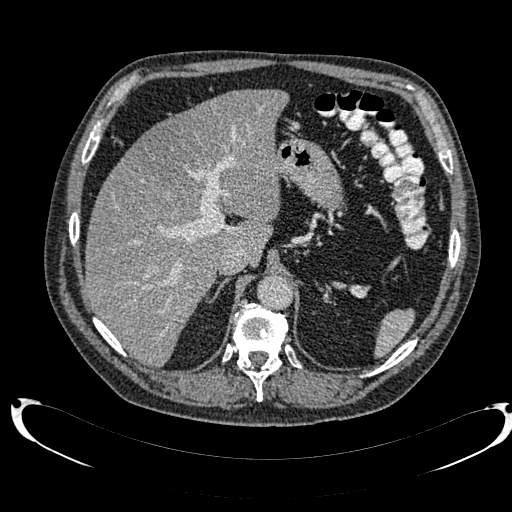 Computed tomography. 512x512 px. Liver at 85, 89, 289, 366.
Hepatic lesion at 133, 109, 226, 196.